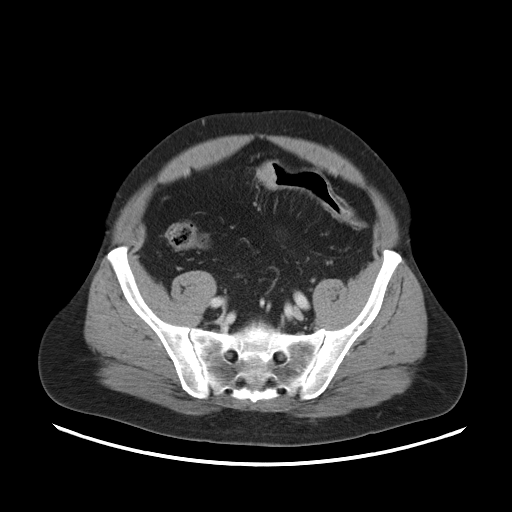 CT
Annotated regions:
* colon tumor: 257 163 277 188